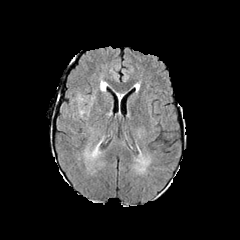
FLAIR MR image.
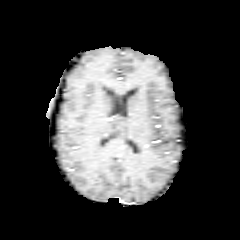
T1-weighted MR.
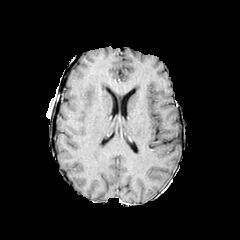
Post-contrast T1-weighted magnetic resonance.
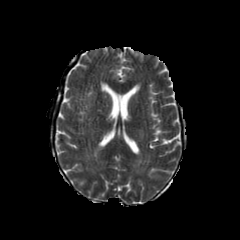
T2-weighted MR image.
edema:
  - 84:138:103:159